Image width 36 mm. 36x47 px. Magnetic resonance.

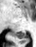
The posterior hippocampus lies within region(13, 31, 25, 38).